Field of view 200 mm wide, 3.60 mm slice spacing, Slice 6 of 20, Pelvis
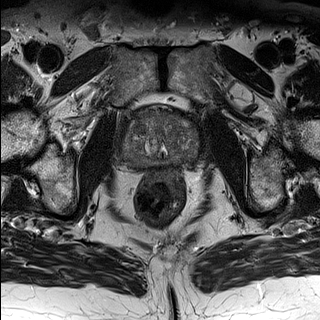
T2-weighted MR.
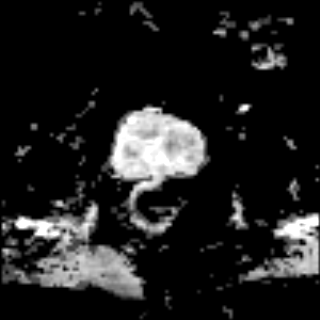
ADC MR of the same slice.
• prostate peripheral zone: region(125, 133, 195, 165)
• prostate transition zone: region(128, 114, 193, 159)